Slice 67 of 155, 240x240 px, Field of view 240x240 mm, Head
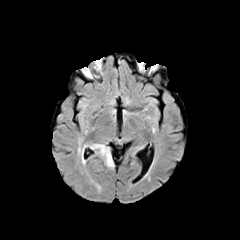
FLAIR MRI.
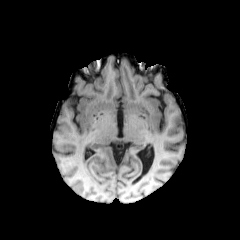
T1-weighted magnetic resonance.
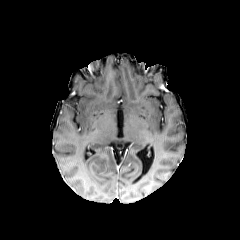
Post-contrast T1-weighted MR image.
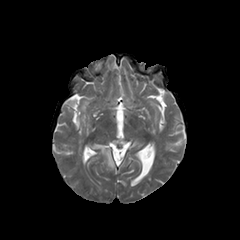
T2-weighted magnetic resonance of the same slice.
edema:
  - x1=89 y1=144 x2=114 y2=168
  - x1=78 y1=145 x2=86 y2=164